CT slice; 512x512 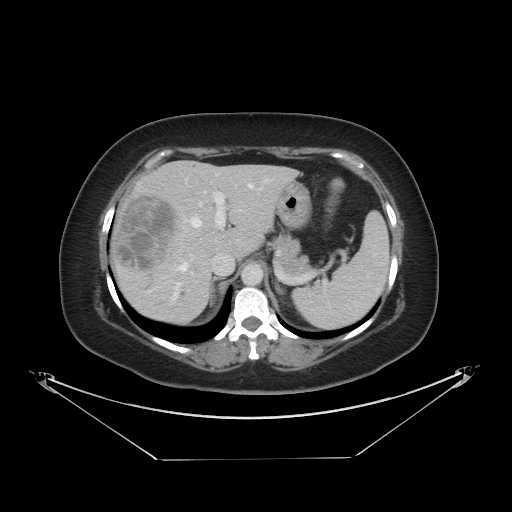
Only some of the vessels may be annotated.
Liver tumor: bounding box x1=112, y1=192, x2=178, y2=272.
Hepatic vessel: bounding box x1=247, y1=183, x2=253, y2=189; x1=212, y1=192, x2=223, y2=225; x1=174, y1=294, x2=176, y2=298; x1=199, y1=202, x2=202, y2=205; x1=203, y1=190, x2=206, y2=193; x1=177, y1=262, x2=187, y2=271; x1=192, y1=218, x2=201, y2=228; x1=263, y1=181, x2=264, y2=183.